512x512 px | CT slice | Slice 452 of 687

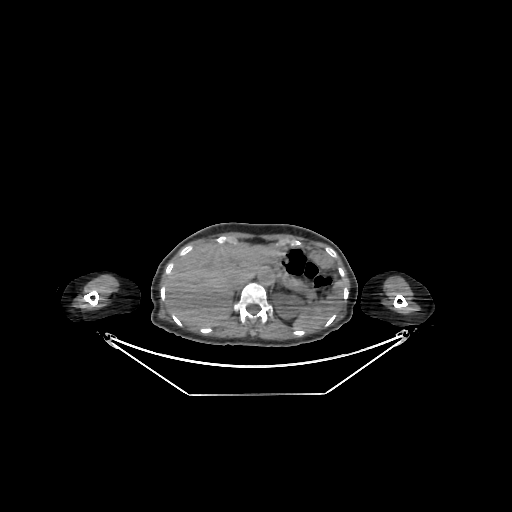 Annotated regions:
* liver: 163,242,282,329
* kidney: 274,292,303,318